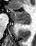

MRI slice; Medial temporal lobe
<segmentation>
  <posterior_hippocampus>bbox=[14, 22, 30, 25]</posterior_hippocampus>
  <anterior_hippocampus>bbox=[5, 6, 30, 21]</anterior_hippocampus>
</segmentation>